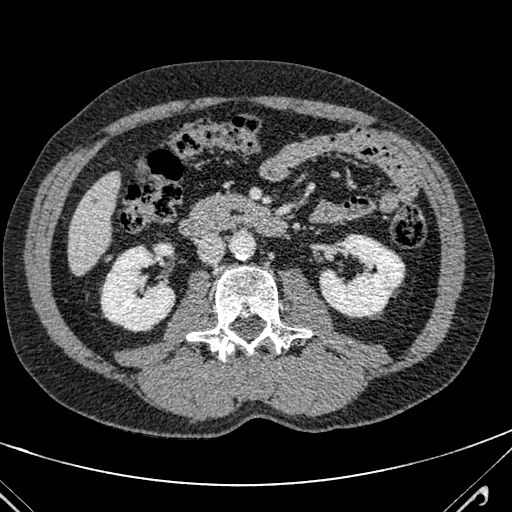 CT slice

{"liver": ["region(69, 173, 119, 272)"]}